512x512, Slice 37 of 105, CT scan slice, Abdomen

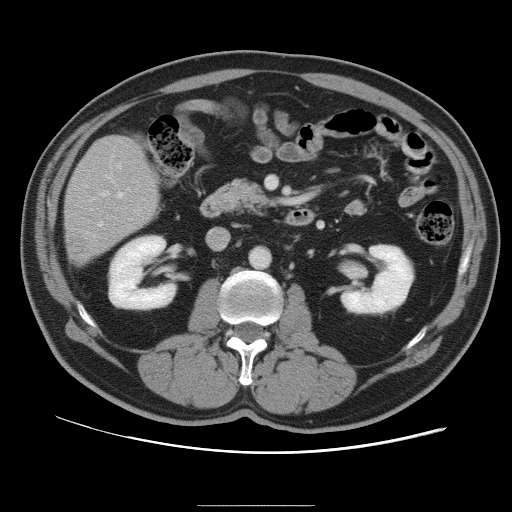

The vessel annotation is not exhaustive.
Hepatic vessel: bounding box rect(118, 191, 124, 196); rect(99, 222, 102, 225); rect(110, 155, 112, 162); rect(110, 165, 111, 169); rect(101, 191, 108, 195); rect(117, 164, 121, 168); rect(106, 174, 113, 182).
Liver tumor: bounding box rect(70, 238, 85, 257).